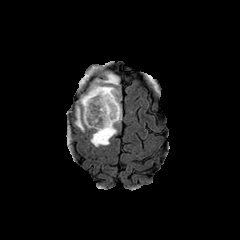
FLAIR magnetic resonance.
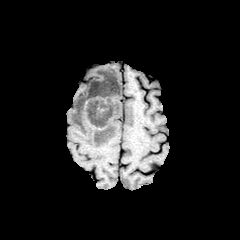
T1-weighted MR.
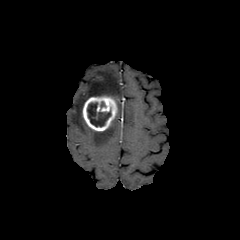
Same slice, post-contrast T1-weighted MR image.
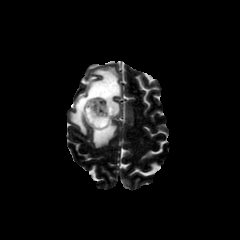
T2-weighted MRI of the same slice.
240x240 px
* non-enhancing tumor core: (left=87, top=103, right=110, bottom=126)
* enhancing tumor: (left=82, top=95, right=118, bottom=131)
* edema: (left=90, top=102, right=121, bottom=147), (left=71, top=67, right=120, bottom=134)